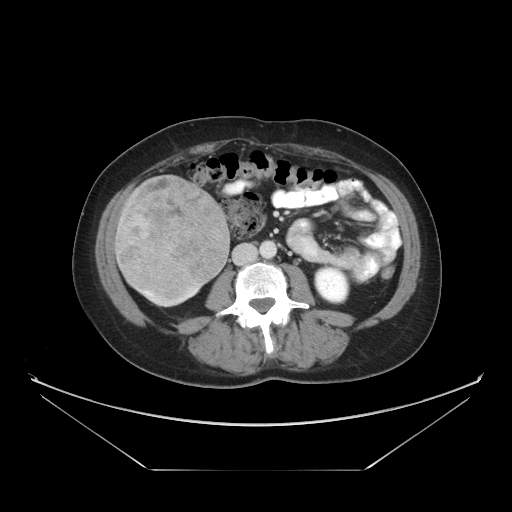
Computed tomography

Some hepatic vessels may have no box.
liver tumor: [x1=117, y1=177, x2=228, y2=305]